240x240. Slice 92 of 155. Head.
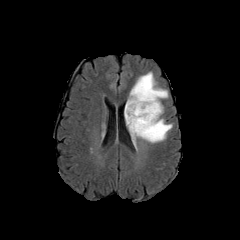
FLAIR MR.
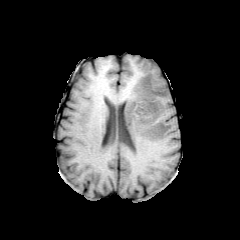
T1-weighted magnetic resonance.
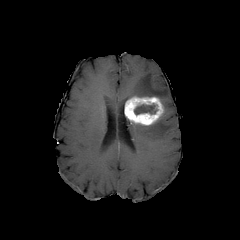
Post-contrast T1-weighted MRI.
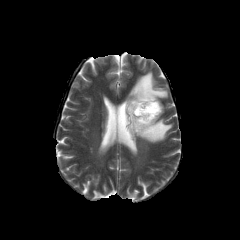
Same slice, T2-weighted magnetic resonance.
enhancing tumor: x1=124, y1=95, x2=164, y2=125 | non-enhancing tumor core: x1=134, y1=105, x2=155, y2=114 | edema: x1=128, y1=72, x2=168, y2=99; x1=126, y1=117, x2=172, y2=149